CT scan slice | Slice 569/846 | 512x512 px

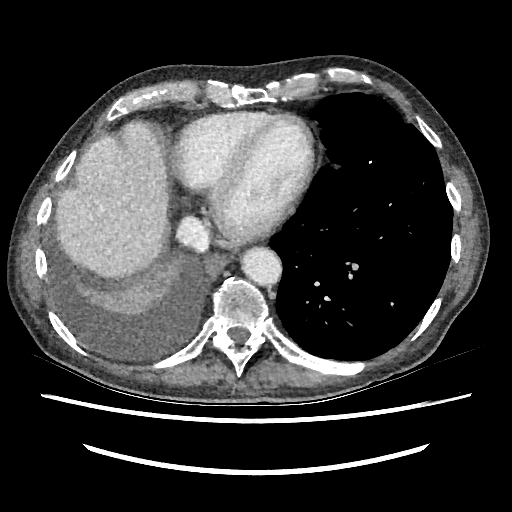

Liver — [x1=57, y1=123, x2=168, y2=277].